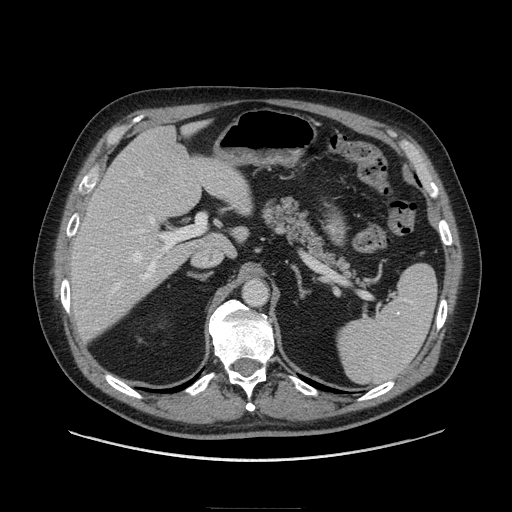
CT slice | Abdomen
Segmented structures:
- pancreas: box(259, 198, 365, 287)